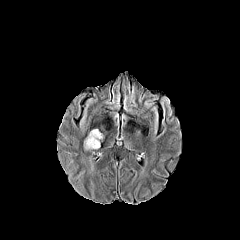
FLAIR MR.
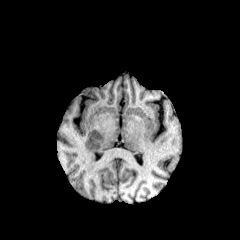
T1-weighted MR of the same slice.
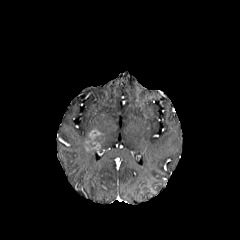
Post-contrast T1-weighted MR.
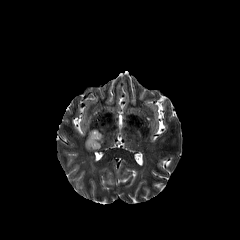
Same slice, T2-weighted MRI.
Annotated regions:
• enhancing tumor: 84, 129, 102, 152
• non-enhancing tumor core: 94, 134, 103, 144